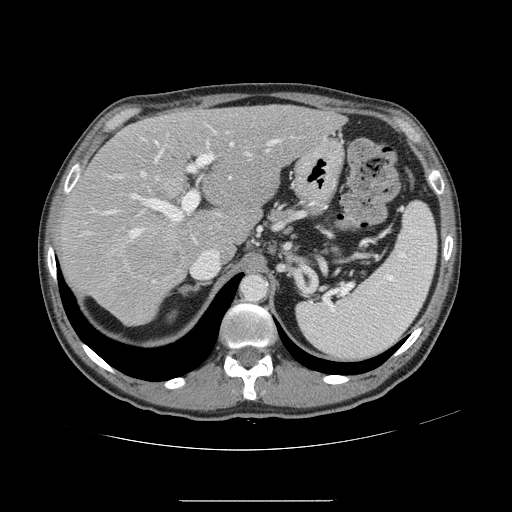 CT scan slice; 512x512 px; Liver
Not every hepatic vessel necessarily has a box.
Top 15 of 20 hepatic vessel regions at [x1=146, y1=191, x2=198, y2=221], [x1=141, y1=138, x2=144, y2=140], [x1=187, y1=152, x2=213, y2=170], [x1=154, y1=146, x2=164, y2=161], [x1=204, y1=122, x2=215, y2=133], [x1=82, y1=232, x2=90, y2=234], [x1=130, y1=228, x2=141, y2=241], [x1=267, y1=139, x2=279, y2=151], [x1=92, y1=209, x2=114, y2=214], [x1=141, y1=172, x2=145, y2=176], [x1=155, y1=141, x2=157, y2=143], [x1=131, y1=194, x2=139, y2=198], [x1=109, y1=175, x2=122, y2=178], [x1=207, y1=140, x2=208, y2=146], [x1=245, y1=152, x2=249, y2=155].
Liver tumor at [x1=125, y1=236, x2=177, y2=278].